FLAIR magnetic resonance.
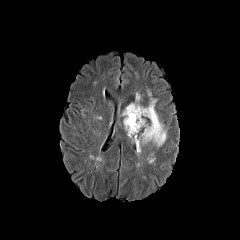
T1-weighted magnetic resonance.
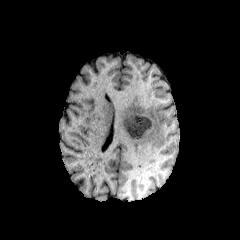
Post-contrast T1-weighted MR.
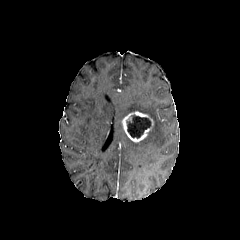
T2-weighted MRI.
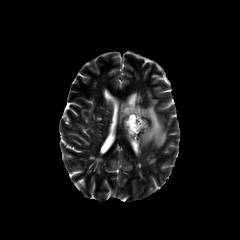
240x240 px. Brain.
The enhancing tumor lies within box=[122, 111, 153, 142]. The edema is at box=[123, 104, 165, 153]. The non-enhancing tumor core is bounded by box=[126, 114, 151, 138].